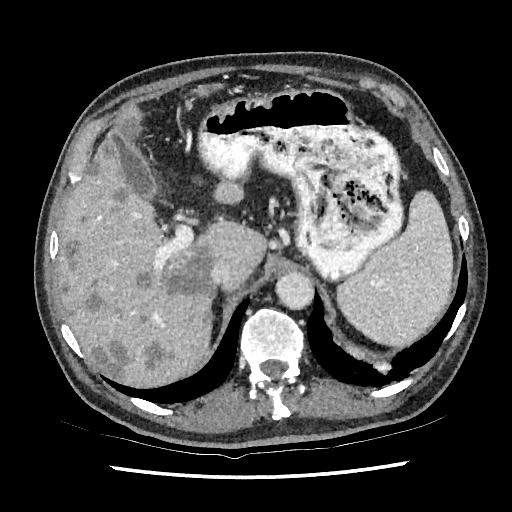

512x512 px; Computed tomography

Liver: bounding box [x1=120, y1=102, x2=140, y2=118], [x1=103, y1=128, x2=115, y2=141], [x1=193, y1=83, x2=222, y2=96], [x1=215, y1=180, x2=242, y2=204], [x1=57, y1=149, x2=265, y2=386].
Hepatic lesion: bounding box [x1=180, y1=322, x2=190, y2=330], [x1=165, y1=246, x2=216, y2=297], [x1=65, y1=241, x2=80, y2=269], [x1=111, y1=186, x2=129, y2=211], [x1=199, y1=308, x2=210, y2=326], [x1=93, y1=341, x2=129, y2=381], [x1=113, y1=113, x2=139, y2=142], [x1=100, y1=141, x2=115, y2=159], [x1=145, y1=340, x2=173, y2=369], [x1=61, y1=283, x2=68, y2=292], [x1=134, y1=269, x2=151, y2=288], [x1=83, y1=279, x2=111, y2=317], [x1=84, y1=162, x2=100, y2=182].